512x512 px | Liver | CT scan slice | Slice 10/44

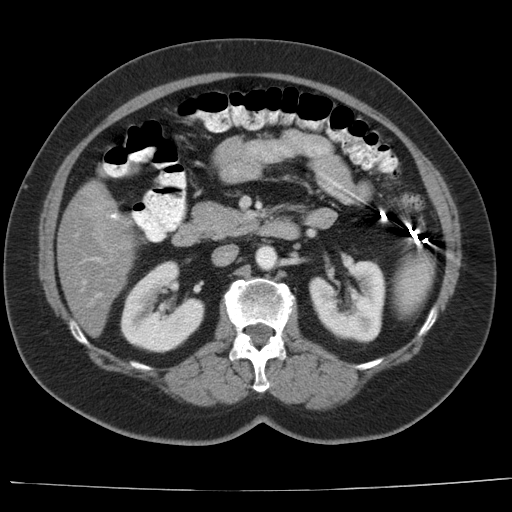 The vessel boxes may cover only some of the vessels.
<segmentation>
  <hepatic_vessel>{"x1": 82, "y1": 281, "x2": 85, "y2": 284}</hepatic_vessel>
  <liver_tumor>{"x1": 102, "y1": 213, "x2": 129, "y2": 244}, {"x1": 75, "y1": 192, "x2": 97, "y2": 208}</liver_tumor>
</segmentation>